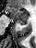 MR
anterior hippocampus: bbox(8, 7, 27, 21) | posterior hippocampus: bbox(18, 22, 26, 24)